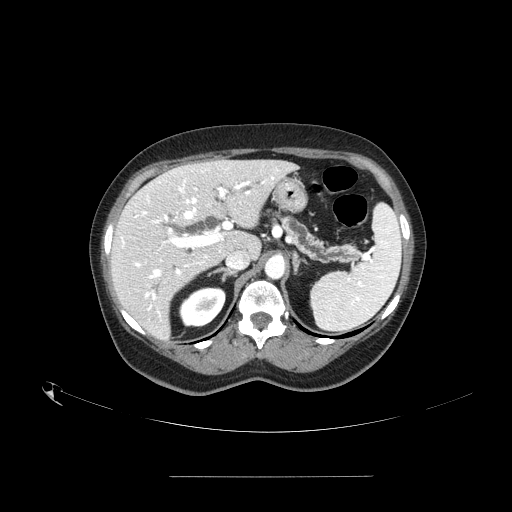

Abdomen | CT scan slice
<segmentation>
  <pancreas>region(281, 216, 356, 263)</pancreas>
</segmentation>